Slice 49/155, 240x240
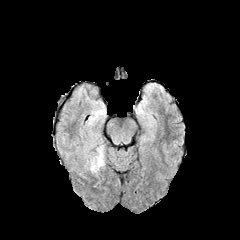
FLAIR MR.
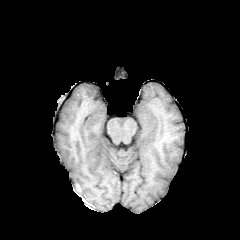
Same slice, T1-weighted MRI.
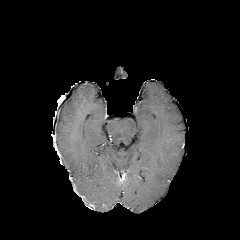
Same slice, post-contrast T1-weighted MR.
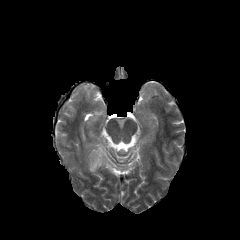
T2-weighted MR image.
edema:
  - {"x1": 84, "y1": 142, "x2": 105, "y2": 174}